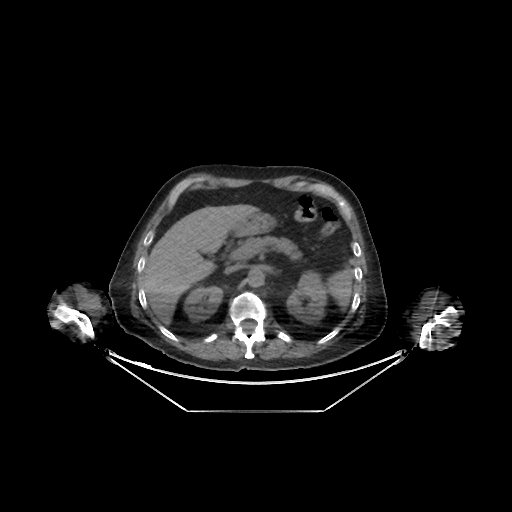
Liver; CT slice

Kidney at <bbox>287, 268, 329, 324</bbox>, <bbox>183, 284, 225, 322</bbox>.
Liver at <bbox>141, 205, 268, 323</bbox>, <bbox>225, 265, 239, 273</bbox>.